T2-weighted MRI.
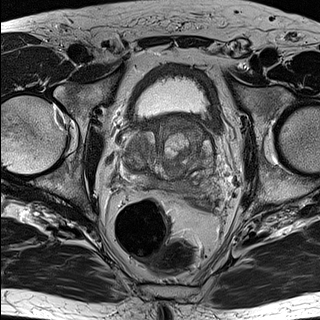
ADC MRI.
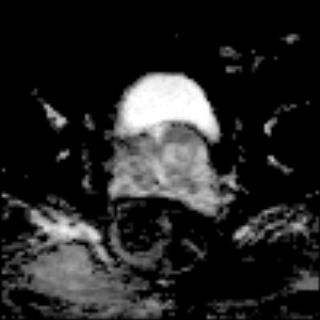
Prostate transition zone = box=[121, 119, 212, 179].
Prostate peripheral zone = box=[121, 162, 210, 191].